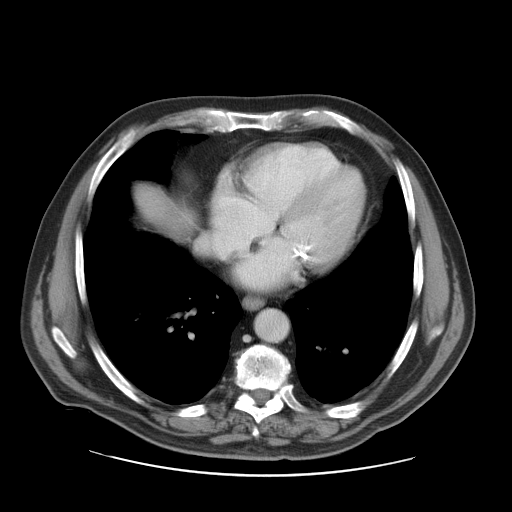
CT scan slice. Liver.
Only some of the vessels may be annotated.
Hepatic vessel: bounding box region(214, 245, 234, 254).